MRI 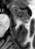 Anterior hippocampus at <bbox>13, 5, 30, 20</bbox>.
Posterior hippocampus at <bbox>22, 21, 28, 22</bbox>.